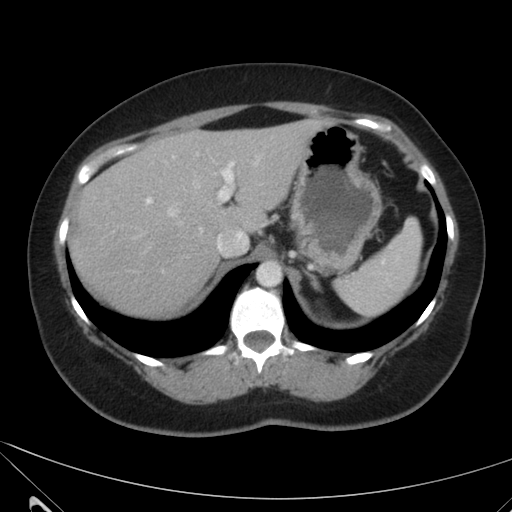

Computed tomography.

The liver is located at x1=69 y1=119 x2=333 y2=315.